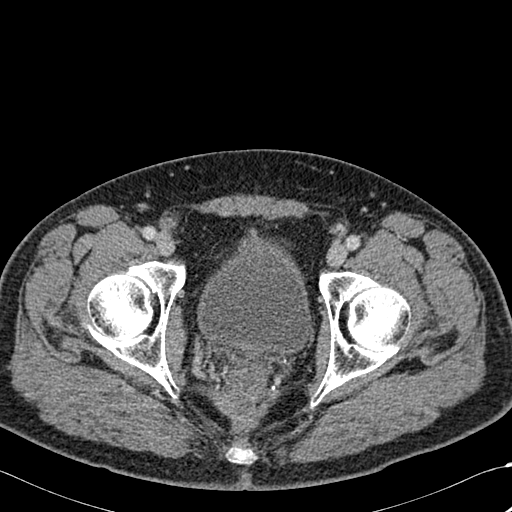 CT scan slice

bone:
  - (left=317, top=272, right=409, bottom=397)
  - (left=86, top=261, right=185, bottom=393)
  - (left=232, top=448, right=251, bottom=462)